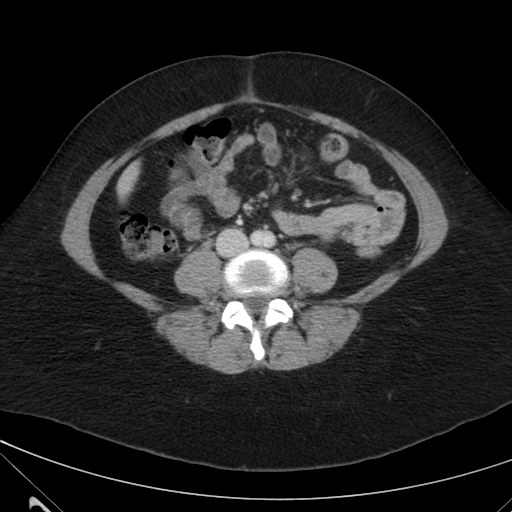

CT slice | 512x512
• liver: (119,177,131,192)